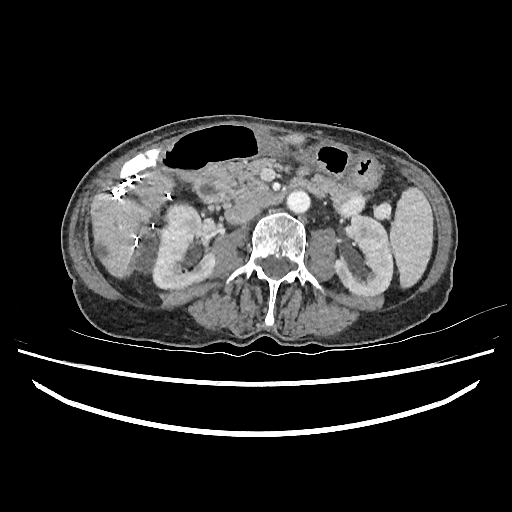
CT

liver:
  - x1=92 y1=171 x2=173 y2=277
  - x1=286 y1=134 x2=305 y2=144
focal_liver_lesion:
  - x1=95 y1=244 x2=103 y2=258
  - x1=136 y1=243 x2=153 y2=271
kidney:
  - x1=153 y1=205 x2=224 y2=288
  - x1=334 y1=215 x2=392 y2=296